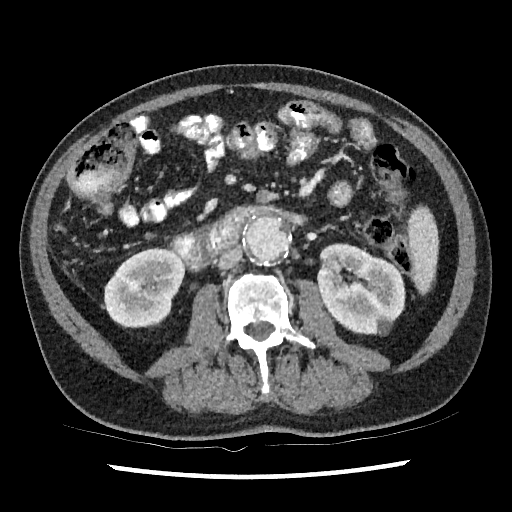
Abdomen. Image size 512x512. Computed tomography.
Kidney — x1=317 y1=244 x2=404 y2=333, x1=105 y1=249 x2=184 y2=326.